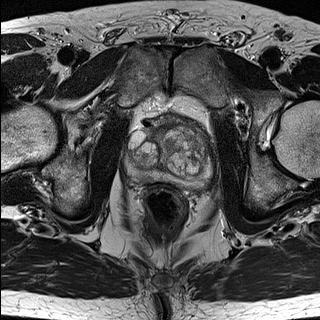
T2-weighted MR.
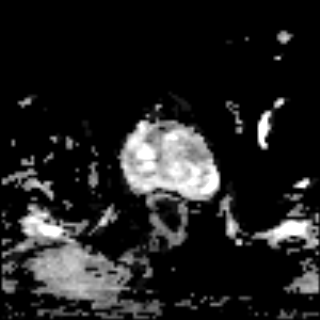
ADC MRI.
Prostate
Prostate transition zone = (126, 125, 210, 178).
Prostate peripheral zone = (125, 153, 212, 188).